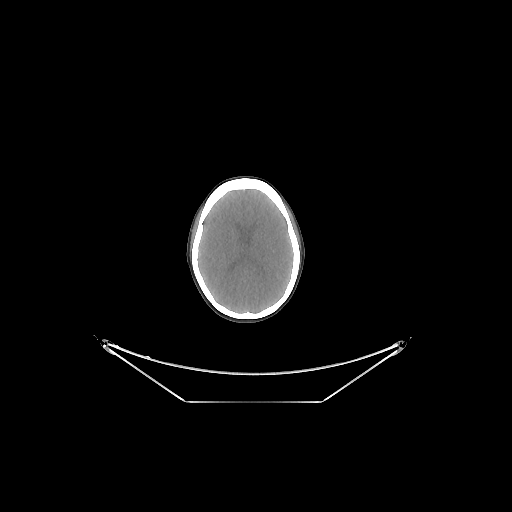 CT image; 512x512; Brain

The brain is located at left=197, top=189, right=293, bottom=313.